CT slice. Slice 103 of 134. Field of view 403x403 mm.

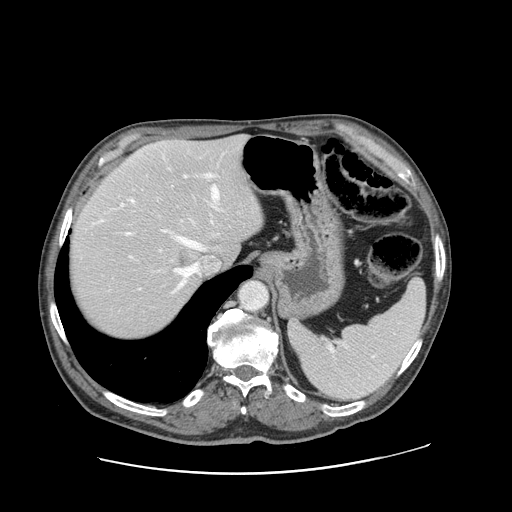

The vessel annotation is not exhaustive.
12 hepatic vessel regions are bounded by (x1=121, y1=204, x2=123, y2=205), (x1=184, y1=175, x2=186, y2=177), (x1=100, y1=220, x2=102, y2=221), (x1=175, y1=264, x2=197, y2=288), (x1=212, y1=186, x2=218, y2=199), (x1=162, y1=229, x2=165, y2=231), (x1=172, y1=291, x2=174, y2=292), (x1=130, y1=199, x2=133, y2=202), (x1=129, y1=256, x2=131, y2=257), (x1=206, y1=173, x2=213, y2=177), (x1=126, y1=233, x2=130, y2=234), (x1=176, y1=237, x2=202, y2=248). The liver tumor is at (x1=178, y1=252, x2=192, y2=266).